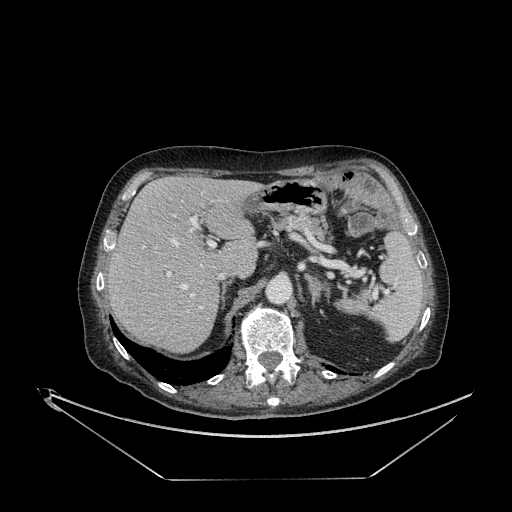
CT
The liver lies within l=109, t=176, r=262, b=351.